Slice 516 of 654. 512x512. Image width 400 mm. CT image.
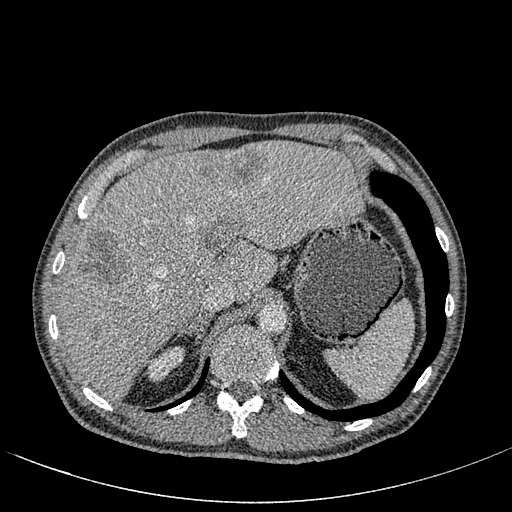 Liver lesion: 199:220:241:263, 202:149:264:186, 93:324:103:336, 80:229:127:286.
Liver: 59:140:365:399.
Kidney: 148:346:184:380.